Slice 295 of 565 | CT image

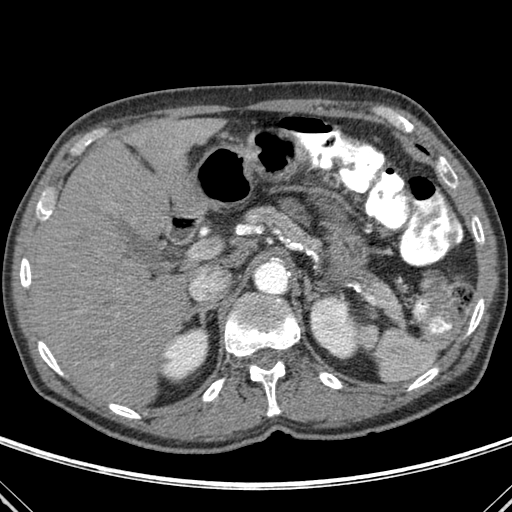 Kidney: bounding box 311 298 355 356, 164 330 206 377.
Liver: bounding box 33 118 226 409.
Bone: bounding box 471 216 484 243, 319 372 342 388, 249 361 285 416, 224 290 299 358, 109 404 140 418, 38 341 62 375, 408 367 438 390, 36 197 51 220, 467 299 484 334, 20 258 31 287, 440 157 457 188, 202 378 224 401.